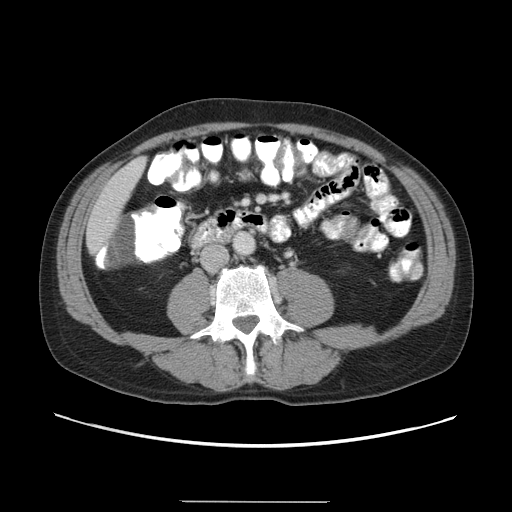

Computed tomography, Image size 512x512
The colon tumor is located at (left=104, top=216, right=134, bottom=268).